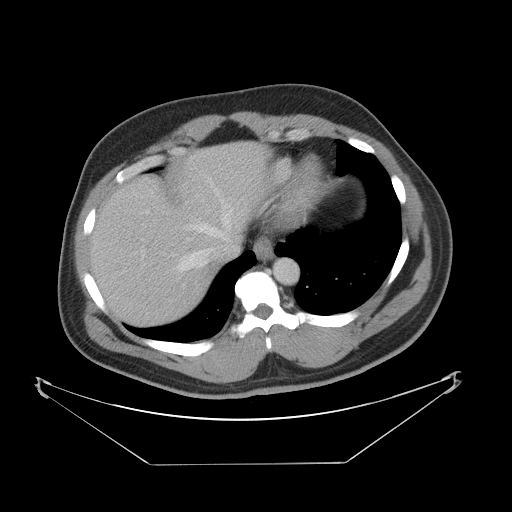

Liver, CT image

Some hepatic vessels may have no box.
<segmentation>
  <hepatic_vessel>{"x1": 178, "y1": 212, "x2": 234, "y2": 270}, {"x1": 224, "y1": 214, "x2": 228, "y2": 221}, {"x1": 222, "y1": 204, "x2": 229, "y2": 212}</hepatic_vessel>
</segmentation>